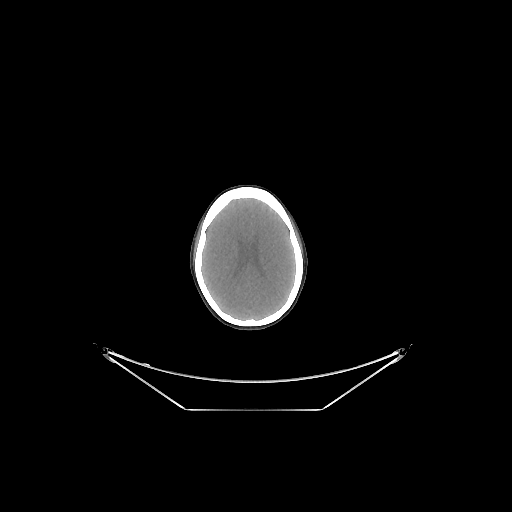

512x512 | CT slice | Head
Brain: bounding box box(201, 198, 295, 320).